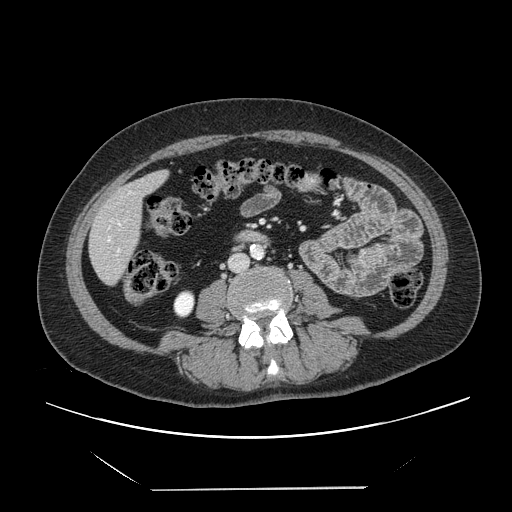
512x512 px | CT scan slice | Liver

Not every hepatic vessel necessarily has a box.
Annotated regions:
• hepatic vessel: 106 235 111 241, 128 191 132 194, 107 225 110 229, 117 220 121 226